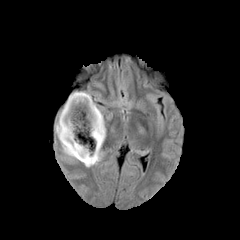
FLAIR MRI.
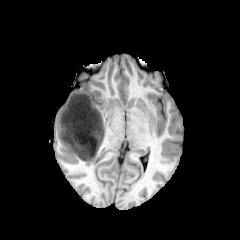
Same slice, T1-weighted magnetic resonance.
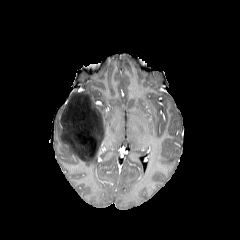
Post-contrast T1-weighted magnetic resonance.
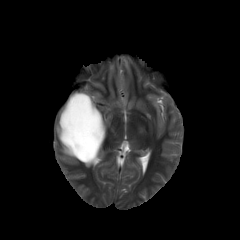
T2-weighted magnetic resonance of the same slice.
Non-enhancing tumor core = x1=59, y1=90, x2=103, y2=161.
Edema = x1=54, y1=90, x2=98, y2=166; x1=81, y1=90, x2=106, y2=141.